Image width 422 mm. Slice 22 of 45. CT image.

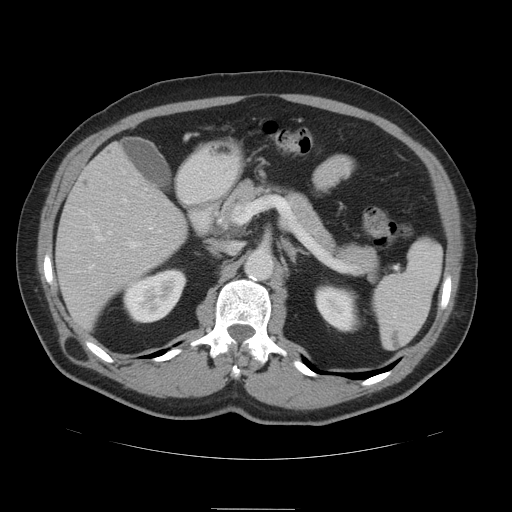
The pancreas is located at x1=214 y1=179 x2=378 y2=272. The pancreatic tumor is bounded by x1=230 y1=225 x2=242 y2=237.